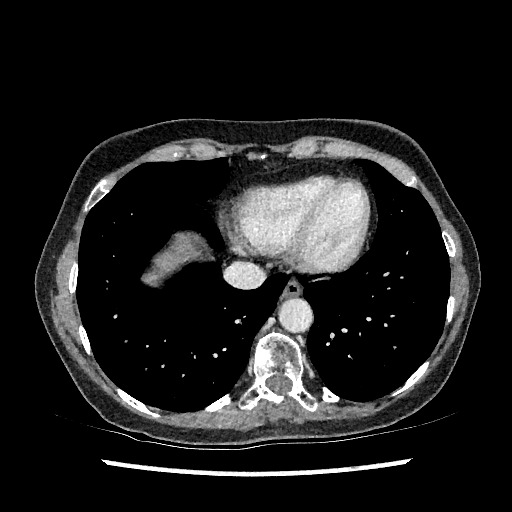 CT image.
{
  "liver": [
    "[160, 239, 198, 268]"
  ]
}